CT scan slice. Image width 391 mm.
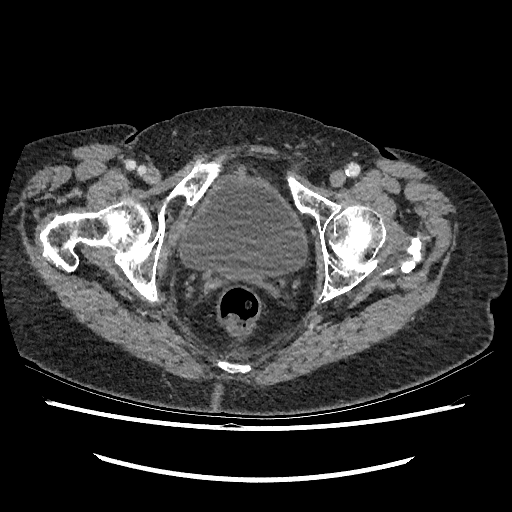
Segmented structures:
* urinary bladder: 176 176 307 288